Field of view 240x240 mm.
FLAIR magnetic resonance.
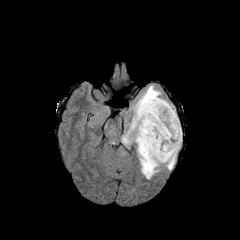
T1-weighted MRI.
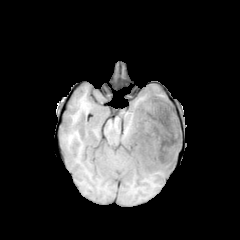
Post-contrast T1-weighted MR.
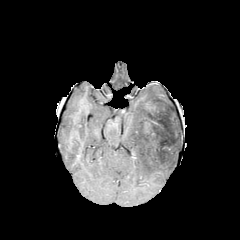
T2-weighted MR.
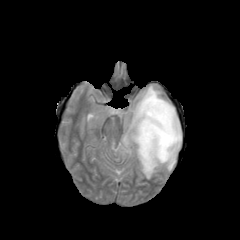
The non-enhancing tumor core lies within [x1=142, y1=96, x2=177, y2=157]. The edema is located at [x1=121, y1=84, x2=181, y2=179].